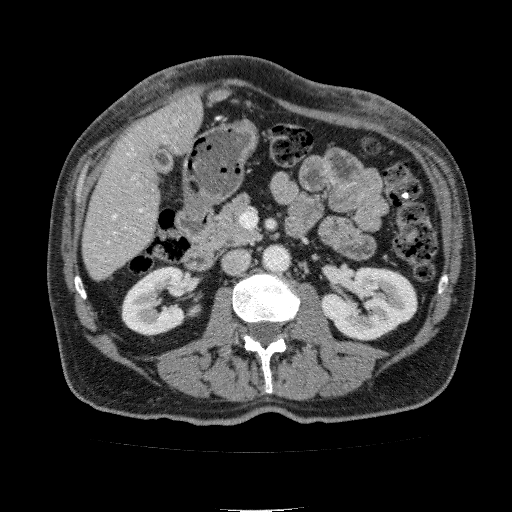
CT
Liver: x1=210 y1=89 x2=229 y2=101, x1=84 y1=93 x2=203 y2=279.
Kidney: x1=322 y1=268 x2=416 y2=339, x1=123 y1=267 x2=191 y2=334.